FLAIR MR image.
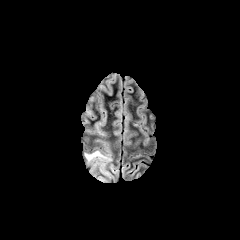
T1-weighted MR image.
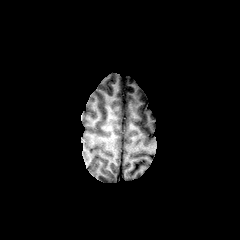
Post-contrast T1-weighted magnetic resonance.
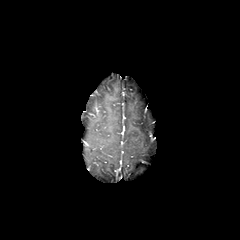
T2-weighted MR image.
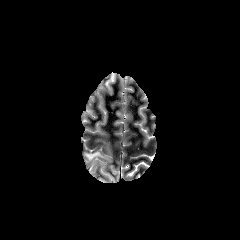
<segmentation>
  <edema>box=[85, 149, 109, 171]</edema>
</segmentation>